CT. Slice 588/629. Image size 512x512. Abdomen. 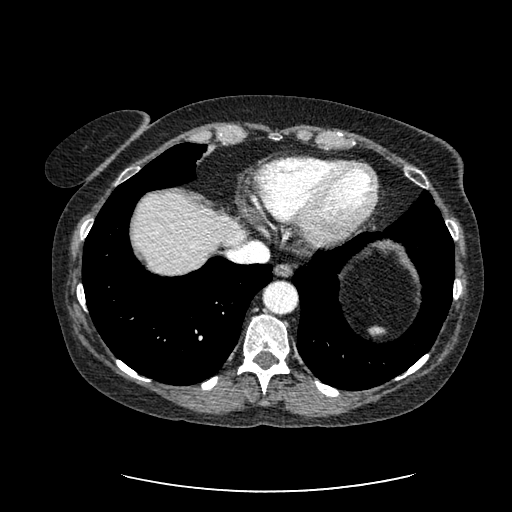 Liver: (x1=132, y1=193, x2=246, y2=275).